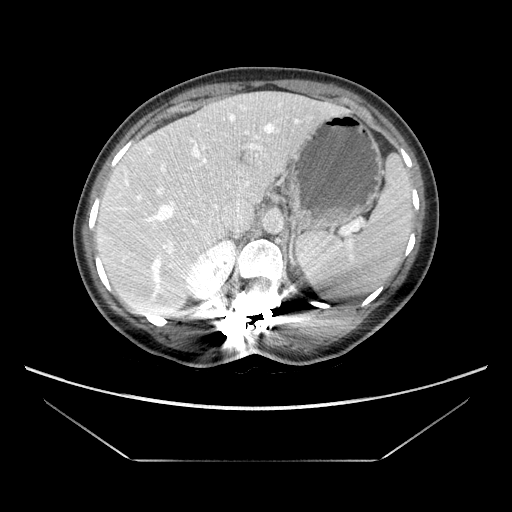
CT slice, Liver
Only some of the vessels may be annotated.
9 hepatic vessel regions appear at [150, 201, 184, 222], [213, 217, 217, 220], [190, 219, 197, 223], [161, 167, 164, 171], [253, 145, 259, 148], [192, 146, 203, 162], [157, 238, 174, 251], [266, 126, 270, 130], [220, 199, 247, 231].